512x512 px; Computed tomography; Liver
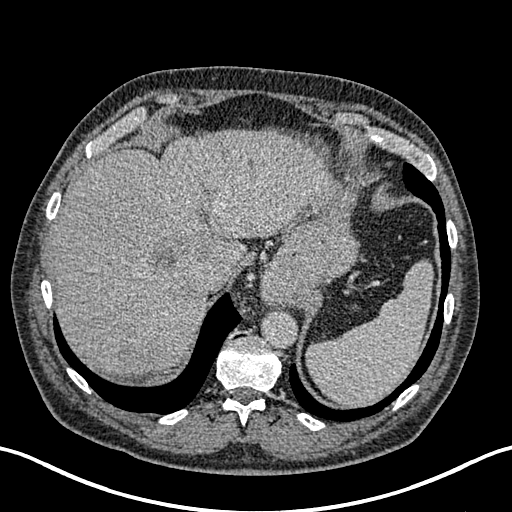 liver:
  - <bbox>49, 129, 323, 376</bbox>
focal_liver_lesion:
  - <bbox>187, 204, 212, 229</bbox>
  - <bbox>247, 159, 257, 170</bbox>
  - <bbox>116, 344, 136, 371</bbox>
  - <bbox>148, 235, 215, 279</bbox>
  - <bbox>167, 280, 203, 303</bbox>